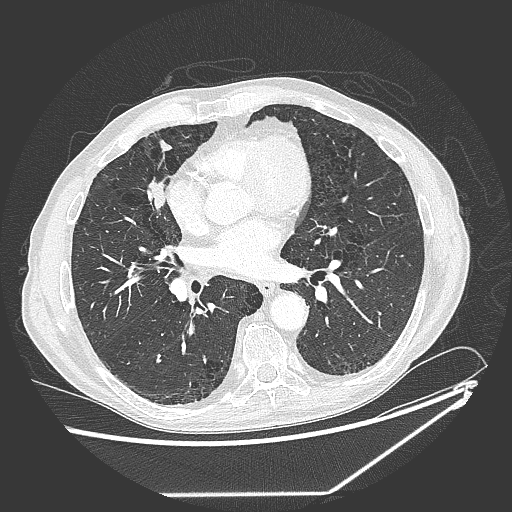 CT slice | Chest | 512x512 px
lung tumor: <box>146,174,171,214</box>